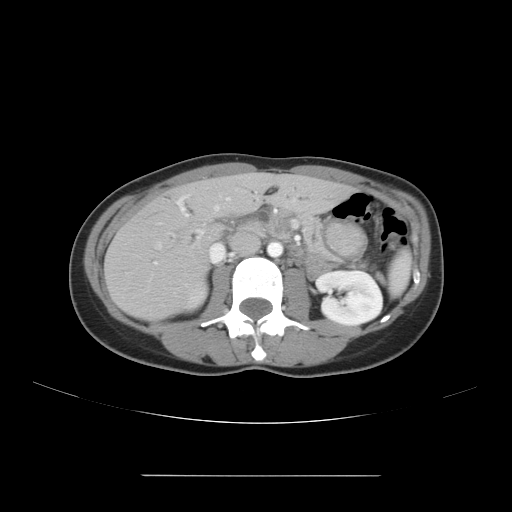

CT

<segmentation>
  <pancreas>box(270, 211, 336, 260)</pancreas>
</segmentation>